Slice 34/38 | Abdomen | CT slice
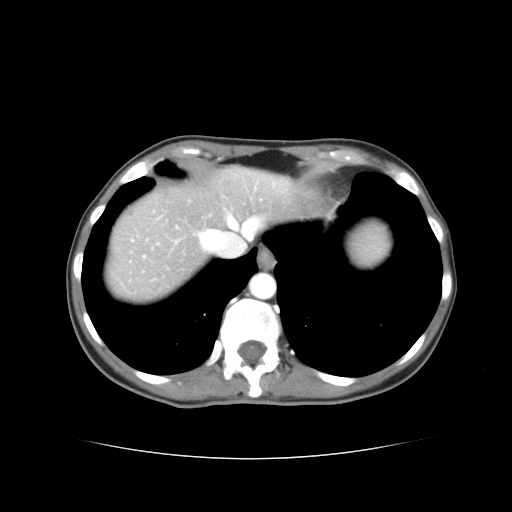

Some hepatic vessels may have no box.
* hepatic vessel: region(245, 223, 248, 227); region(215, 232, 219, 233); region(229, 219, 235, 227)